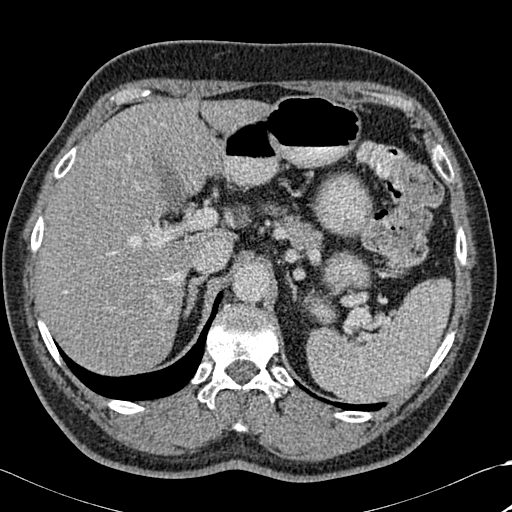
CT image, Abdomen

Bone at bbox(31, 218, 43, 250); bbox(456, 229, 466, 263); bbox(235, 423, 244, 430); bbox(109, 400, 143, 413); bbox(39, 321, 59, 362); bbox(336, 411, 370, 422); bbox(192, 306, 293, 406); bbox(54, 164, 65, 177); bbox(427, 333, 453, 374).
Liver at bbox(42, 101, 218, 375); bbox(202, 101, 258, 133).
Lung at bbox(294, 380, 385, 411); bbox(57, 291, 222, 400).
Liver lesion at bbox(252, 107, 265, 115).